Image width 240 mm, Slice 50/155
FLAIR MR.
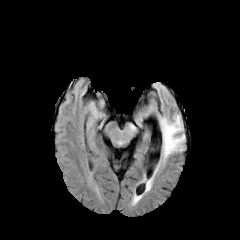
T1-weighted magnetic resonance.
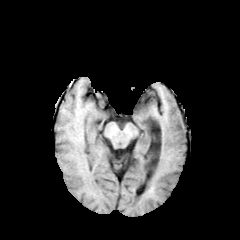
Post-contrast T1-weighted magnetic resonance.
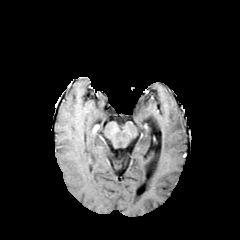
T2-weighted MRI.
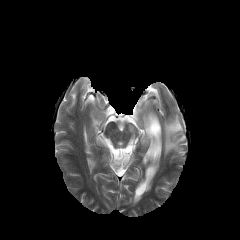
Edema at 146:176:153:190, 160:115:184:159.